Slice 70 of 155
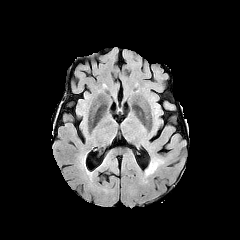
FLAIR MRI.
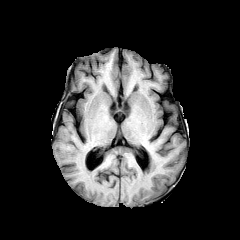
T1-weighted MR image.
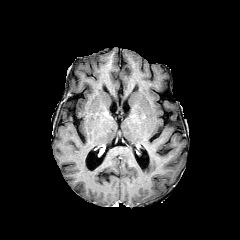
Post-contrast T1-weighted MRI.
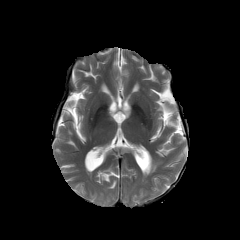
Same slice, T2-weighted MRI.
Edema — [x1=145, y1=158, x2=163, y2=176].